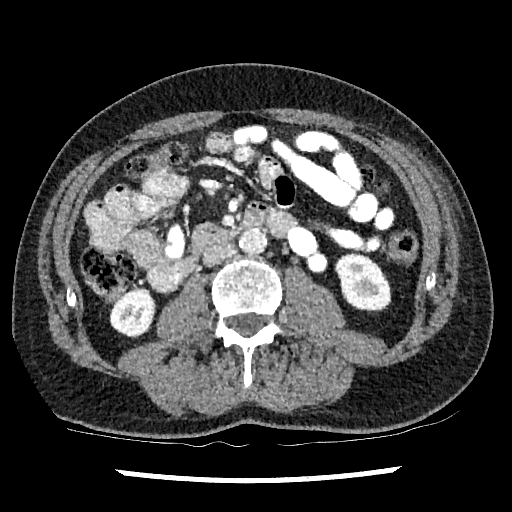

Abdomen. Computed tomography.

2 kidney regions are located at (111,290,152,335), (337,255,389,309).